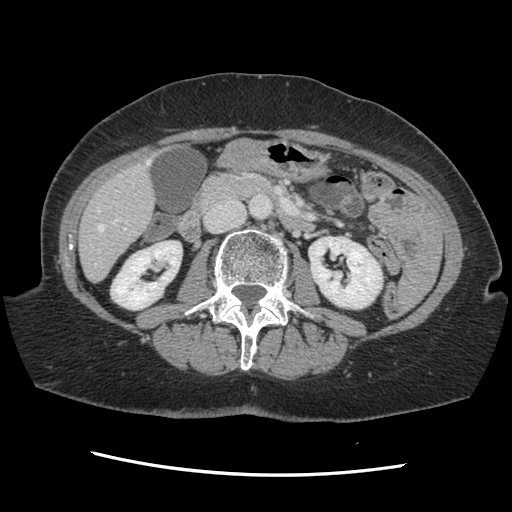
Liver; CT slice; 512x512 px

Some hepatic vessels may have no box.
Hepatic vessel — 98,225,103,230; 124,228,125,229; 98,249,100,250; 148,160,149,163; 97,210,99,211; 113,219,118,221; 95,263,96,265.